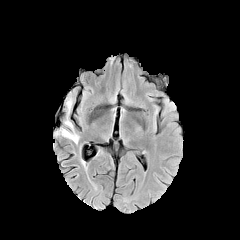
FLAIR MR.
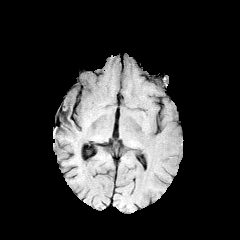
T1-weighted magnetic resonance of the same slice.
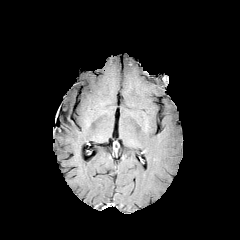
Same slice, post-contrast T1-weighted magnetic resonance.
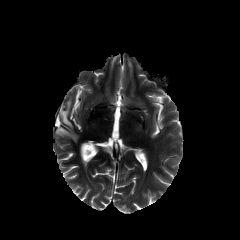
T2-weighted MR image.
Brain
• edema: x1=56, y1=117, x2=78, y2=141; x1=66, y1=96, x2=72, y2=112